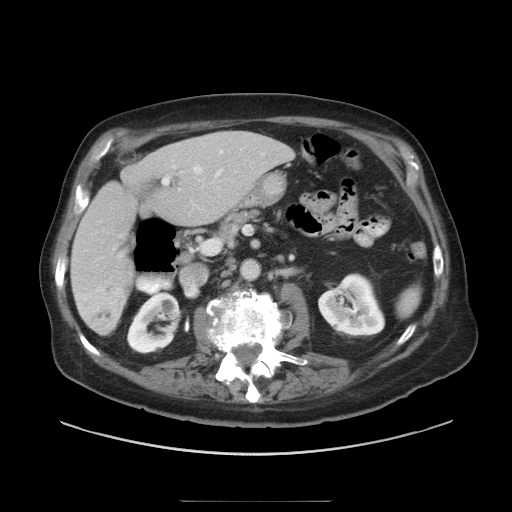
Liver, 512x512 px, CT slice

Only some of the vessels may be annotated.
hepatic_vessel:
  - box(200, 180, 203, 185)
  - box(220, 150, 222, 153)
  - box(163, 177, 169, 184)
  - box(200, 239, 220, 254)
  - box(178, 188, 181, 191)
  - box(194, 165, 202, 174)
  - box(216, 169, 222, 176)
liver_tumor:
  - box(92, 309, 114, 326)